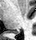
MR | Hippocampus
Posterior hippocampus: bounding box 11:31:19:34.